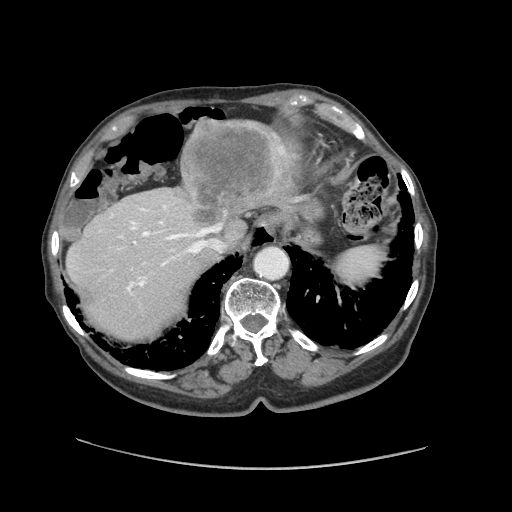 Computed tomography, Abdomen

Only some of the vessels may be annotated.
hepatic_vessel:
  - 134,241,135,243
  - 165,224,224,253
  - 139,277,146,286
  - 132,222,135,228
  - 143,232,148,235
  - 160,221,162,223
  - 161,255,179,266
liver_tumor:
  - 183,121,281,227